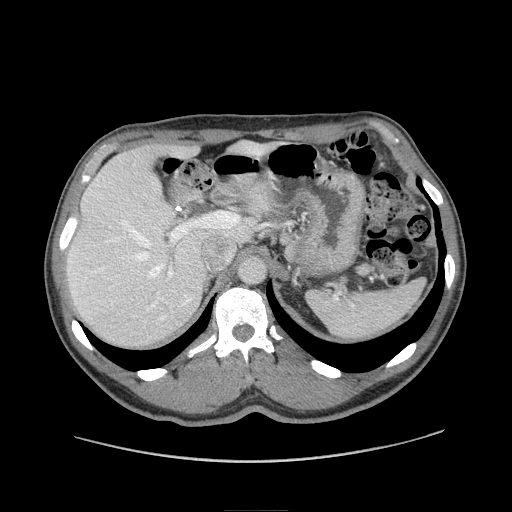 CT scan slice. Pancreas = <box>281,228,296,259</box>.